FLAIR magnetic resonance.
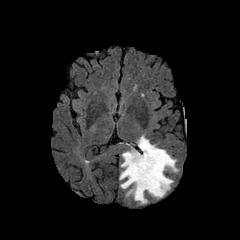
T1-weighted MR image.
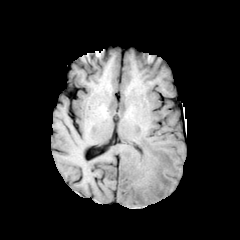
Post-contrast T1-weighted MRI.
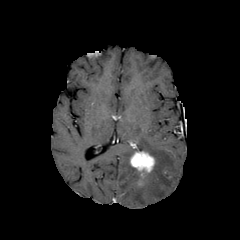
T2-weighted MR image.
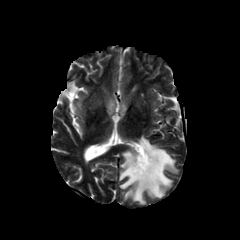
Findings:
- enhancing tumor: <box>128,149,156,186</box>
- edema: <box>119,135,178,204</box>